Head
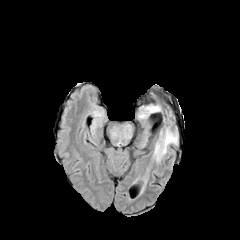
FLAIR MR.
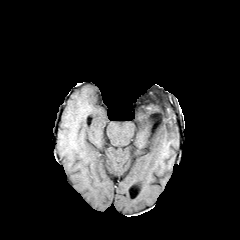
Same slice, T1-weighted MRI.
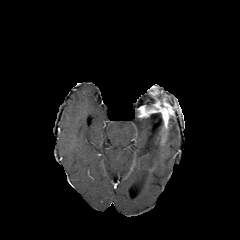
Post-contrast T1-weighted MR image.
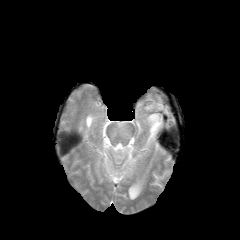
T2-weighted MRI of the same slice.
The non-enhancing tumor core is located at [159,125,171,144]. 2 edema regions appear at [153,129,176,162], [112,129,131,143]. The enhancing tumor is located at [138,101,171,127].